CT slice
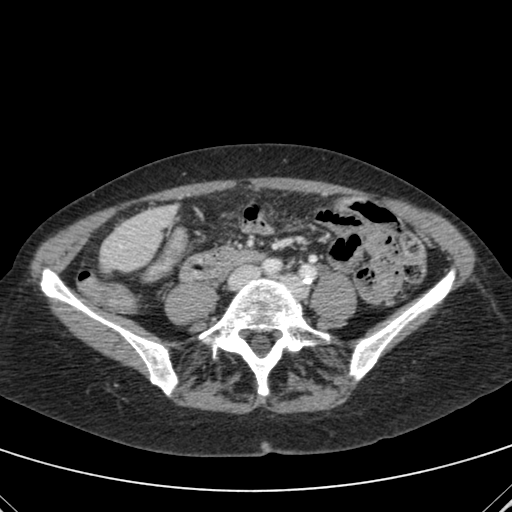

{
  "liver": [
    "bbox(101, 205, 176, 270)"
  ]
}